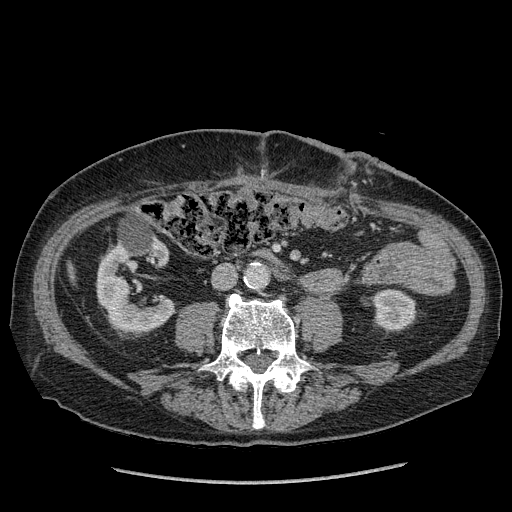 CT, Liver
Annotated regions:
* liver: 68,265,73,284
* kidney: 97,244,173,331; 152,240,168,265; 373,289,415,330